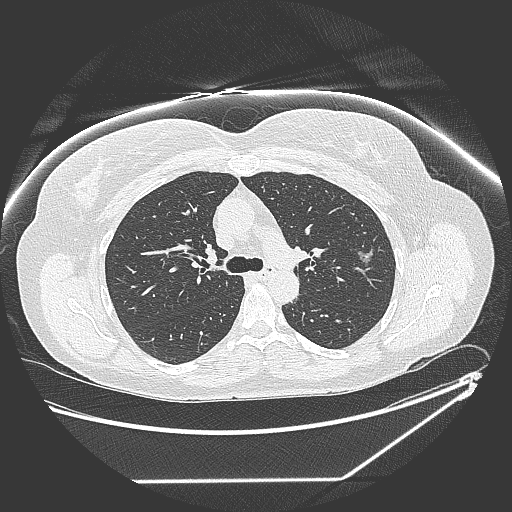
Image size 512x512 | Thorax | CT

lung tumor: [358,249,373,262]